Brain.
FLAIR magnetic resonance.
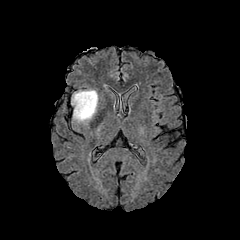
T1-weighted magnetic resonance.
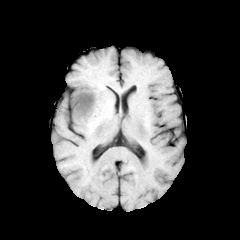
Post-contrast T1-weighted MR image.
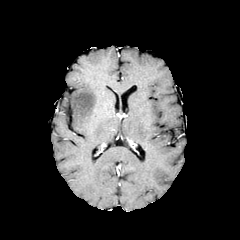
T2-weighted MR image.
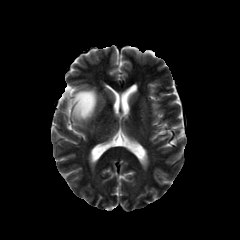
The edema lies within (71, 89, 97, 121).